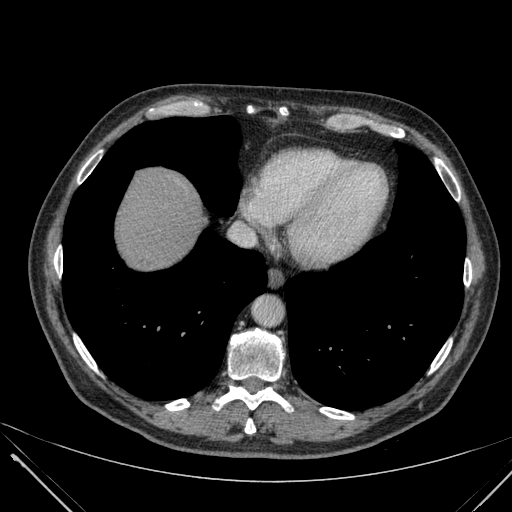
Computed tomography. Image size 512x512.

Liver: bounding box box(117, 168, 206, 269).